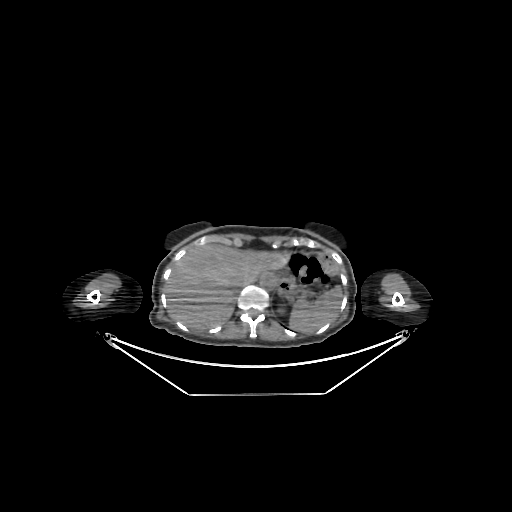
CT slice; Liver
<segmentation>
  <liver>x1=164, y1=243, x2=283, y2=329</liver>
</segmentation>